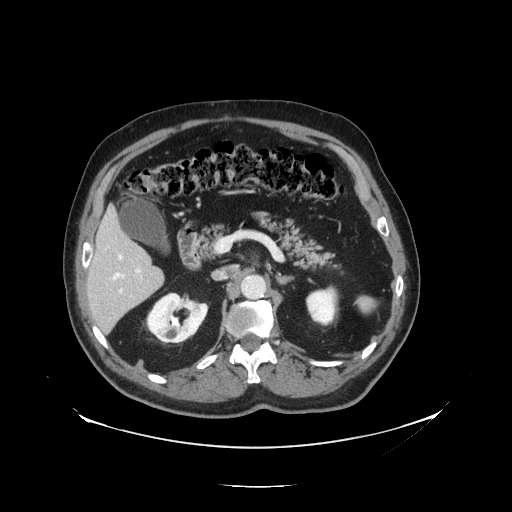
CT | 512x512
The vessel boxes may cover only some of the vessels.
Hepatic vessel — <bbox>136, 270, 140, 272</bbox>, <bbox>119, 255, 121, 258</bbox>, <bbox>119, 290, 122, 292</bbox>, <bbox>113, 273, 124, 279</bbox>.